512x512 px, CT slice 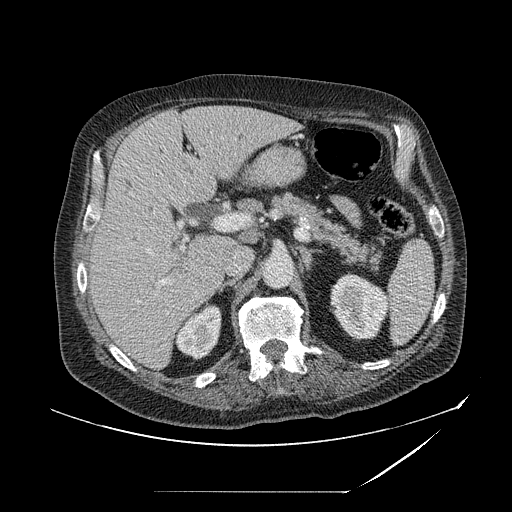 The pancreas lies within (x1=270, y1=193, x2=383, y2=274).